Image width 385 mm; CT scan slice

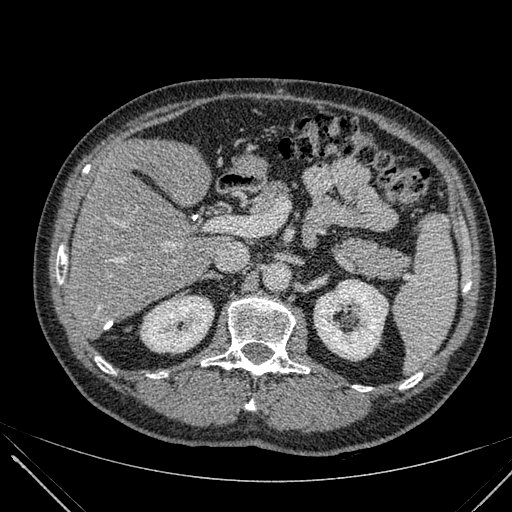 Annotated regions:
* kidney: 314,280,387,359; 141,296,213,352
* liver: 70,138,233,333